Magnetic resonance 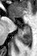

The posterior hippocampus is bounded by 18 25 31 45.